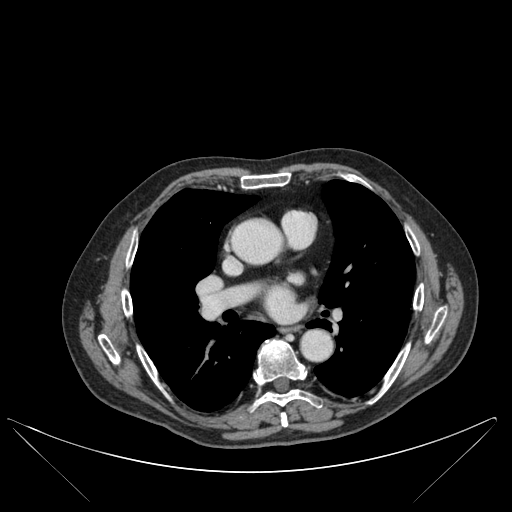

CT scan slice | 512x512 | Thorax
3 lung regions appear at bbox=[130, 189, 275, 411]; bbox=[314, 180, 415, 396]; bbox=[306, 319, 330, 329]. 13 bone regions are bounded by bbox=[254, 340, 306, 385]; bbox=[98, 334, 119, 363]; bbox=[341, 174, 360, 181]; bbox=[408, 231, 419, 253]; bbox=[413, 284, 423, 309]; bbox=[281, 412, 287, 426]; bbox=[370, 343, 409, 403]; bbox=[121, 290, 132, 315]; bbox=[241, 172, 290, 188]; bbox=[137, 346, 161, 388]; bbox=[254, 389, 320, 407]; bbox=[126, 237, 136, 266]; bbox=[425, 307, 446, 343].